Image size 512x512; Liver; CT scan slice; Field of view 400 mm wide, 0.80 mm slice spacing 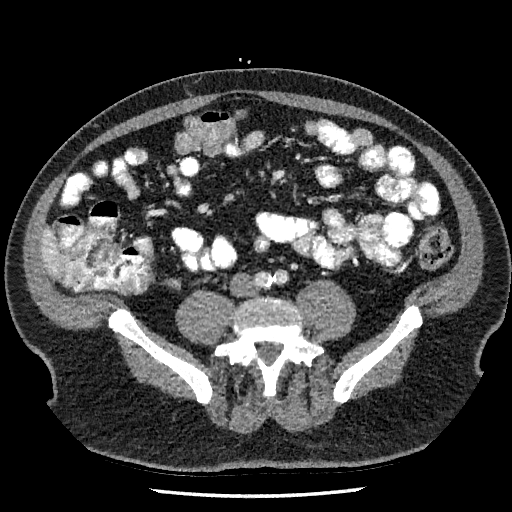 • liver: x1=42 y1=230 x2=61 y2=278